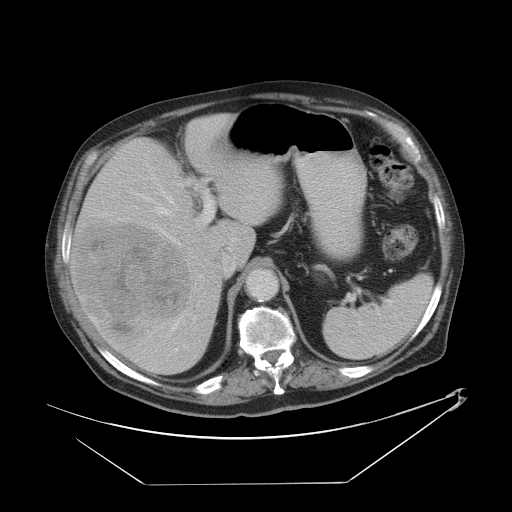

CT slice
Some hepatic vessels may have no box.
liver_tumor:
  - bbox=[73, 222, 191, 349]
hepatic_vessel:
  - bbox=[175, 348, 177, 351]
  - bbox=[156, 204, 168, 215]
  - bbox=[184, 345, 186, 347]
  - bbox=[138, 194, 151, 201]
  - bbox=[165, 234, 173, 240]
  - bbox=[200, 275, 202, 277]
  - bbox=[168, 197, 172, 202]
  - bbox=[178, 243, 181, 246]
  - bbox=[196, 191, 213, 225]
  - bbox=[172, 321, 177, 329]